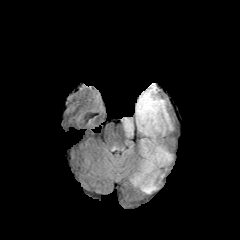
FLAIR magnetic resonance.
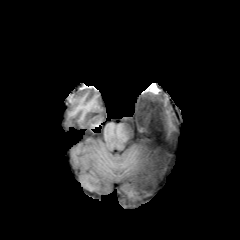
T1-weighted MRI of the same slice.
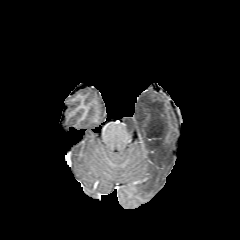
Post-contrast T1-weighted MRI.
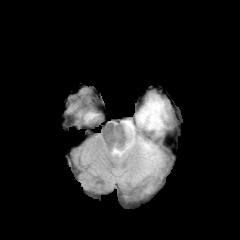
T2-weighted MR of the same slice.
Brain
Non-enhancing tumor core — x1=124 y1=120 x2=132 y2=143, x1=134 y1=139 x2=162 y2=184, x1=136 y1=100 x2=165 y2=135.
Edema — x1=122 y1=88 x2=171 y2=193.